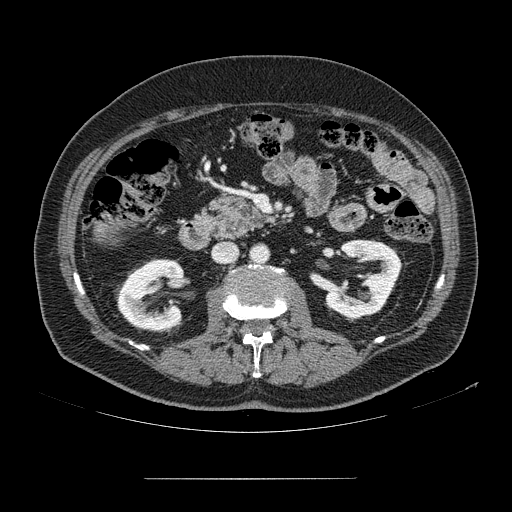 CT slice, Abdomen
The pancreatic tumor is at 238, 203, 252, 218. The pancreas appears at 214, 196, 268, 241.